Image size 512x512 | Field of view 320 mm wide, 0.80 mm slice spacing | CT image

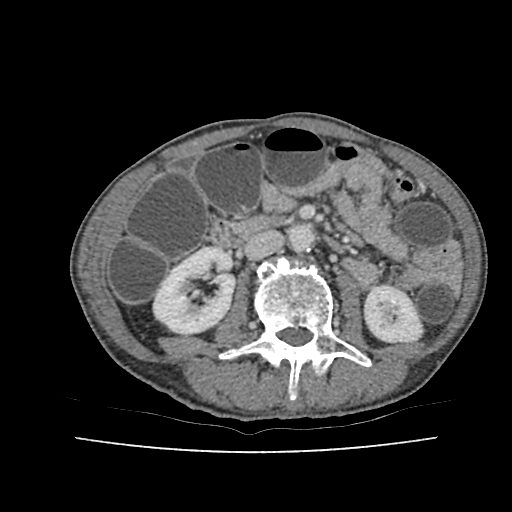 kidney:
  - 365:286:421:341
  - 154:247:234:333